CT
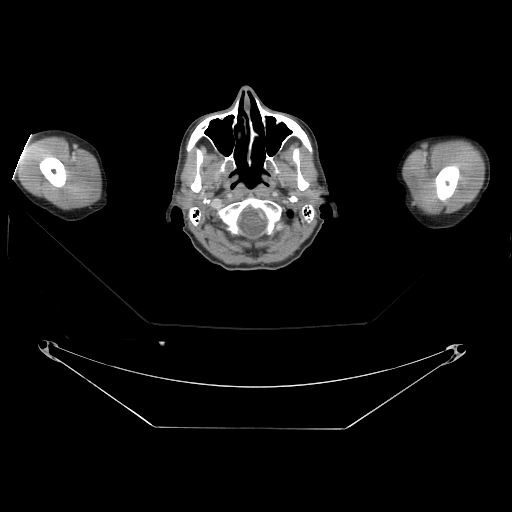
10 bone regions appear at [40,156,66,187], [264,155,275,167], [256,100,311,151], [203,195,281,234], [436,165,459,200], [293,149,309,190], [189,208,200,225], [187,101,238,151], [221,154,235,170], [191,150,202,192].